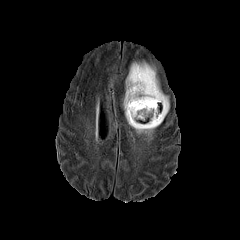
FLAIR magnetic resonance.
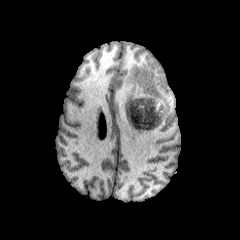
T1-weighted magnetic resonance of the same slice.
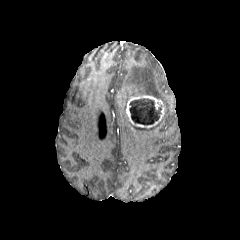
Post-contrast T1-weighted MRI of the same slice.
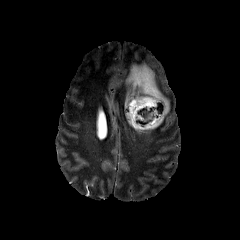
T2-weighted magnetic resonance.
Brain, 240x240
{"non-enhancing_tumor_core": ["[129, 98, 161, 125]"], "edema": ["[124, 63, 169, 121]", "[134, 127, 153, 138]"], "enhancing_tumor": ["[126, 95, 164, 128]"]}